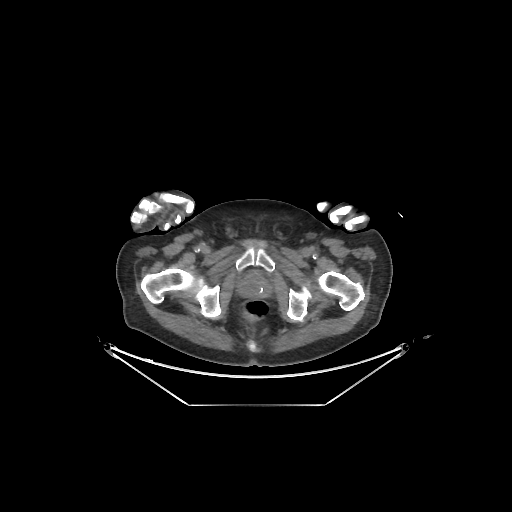

Computed tomography
Segmented structures:
* bone: l=317, t=202, r=326, b=211; l=236, t=247, r=274, b=271; l=345, t=215, r=366, b=229; l=330, t=206, r=351, b=222; l=141, t=267, r=220, b=318; l=160, t=194, r=193, b=212; l=318, t=270, r=364, b=310; l=287, t=286, r=311, b=321; l=131, t=212, r=146, b=222; l=139, t=199, r=161, b=212